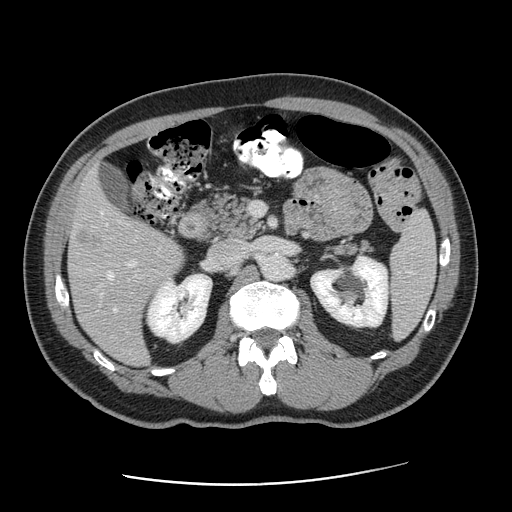

Liver | CT image | 512x512
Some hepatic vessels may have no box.
Hepatic vessel at bbox=[128, 261, 135, 266]; bbox=[101, 212, 103, 213]; bbox=[115, 309, 116, 311]; bbox=[108, 272, 113, 277].
Liver tumor at bbox=[76, 227, 104, 248].